FLAIR MR image.
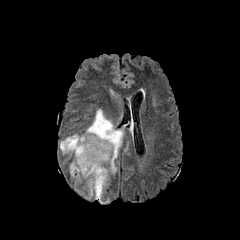
T1-weighted MR.
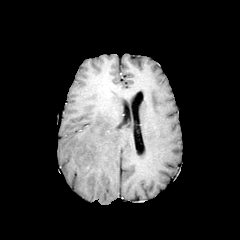
Post-contrast T1-weighted magnetic resonance.
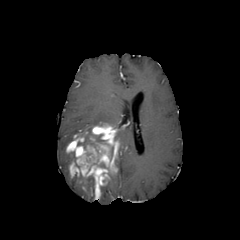
T2-weighted MR image.
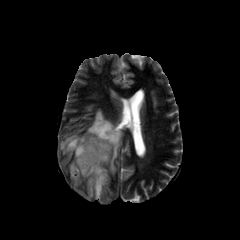
Image size 240x240.
Non-enhancing tumor core: bounding box (69, 151, 79, 169), (74, 130, 105, 149).
Enhancing tumor: bounding box (66, 123, 119, 199).
Edema: bounding box (99, 183, 109, 203), (85, 109, 117, 133), (58, 134, 77, 155), (117, 124, 127, 147), (128, 117, 133, 140), (85, 177, 94, 198).